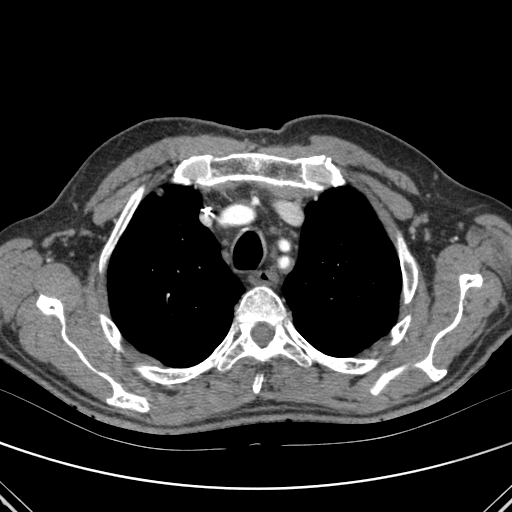 Computed tomography
bone: [92,369,149,411], [397,235,417,303], [370,369,402,394], [36,295,91,368], [253,375,262,393], [416,274,482,381], [173,153,344,190], [99,314,121,350], [391,315,410,344], [99,186,143,271], [135,286,378,384] | lung: [282,187,401,357], [107,185,244,367]